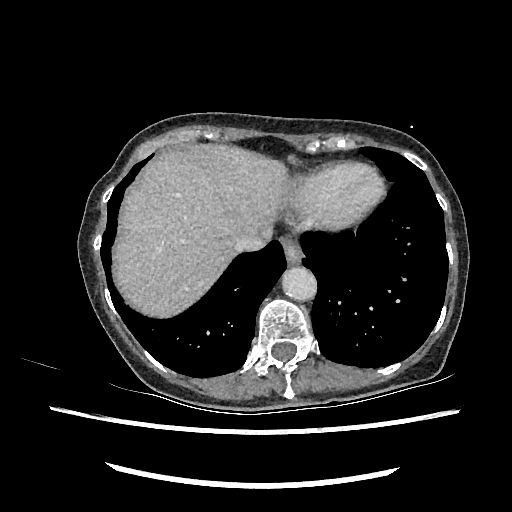

Abdomen, CT image
liver:
  - (left=116, top=144, right=286, bottom=314)